Abdomen | CT scan slice
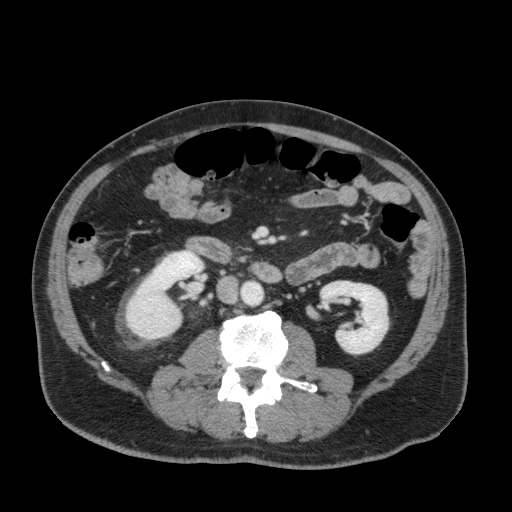
kidney:
  - l=126, t=250, r=203, b=338
  - l=321, t=281, r=387, b=353